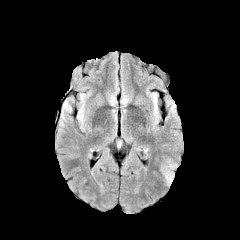
FLAIR MR.
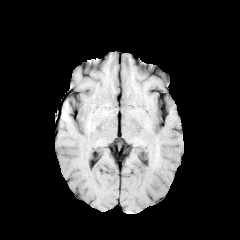
T1-weighted MRI.
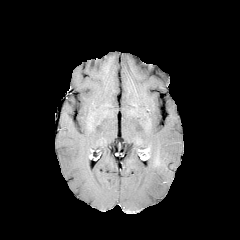
Same slice, post-contrast T1-weighted magnetic resonance.
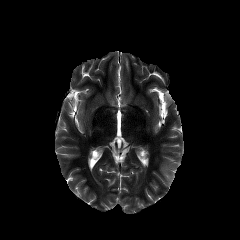
T2-weighted MRI.
edema: bbox(162, 163, 174, 183)